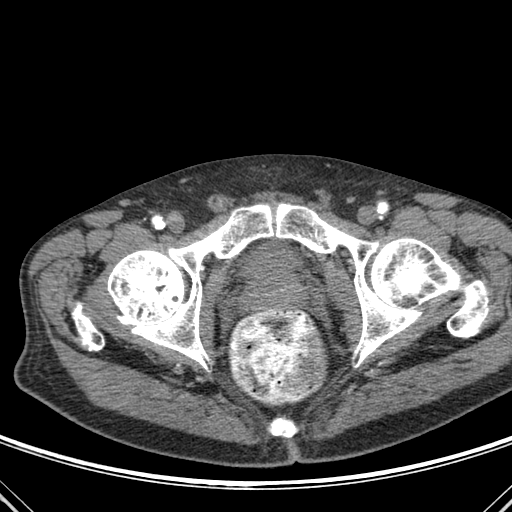 CT slice
3 bone regions are bounded by left=106, top=203, right=488, bottom=369; left=72, top=302, right=104, bottom=350; left=271, top=418, right=295, bottom=437.